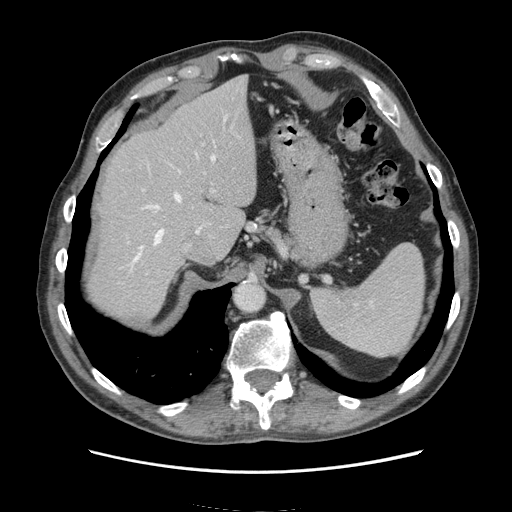

CT | 512x512 | Abdomen

The spleen is at rect(312, 245, 424, 356).